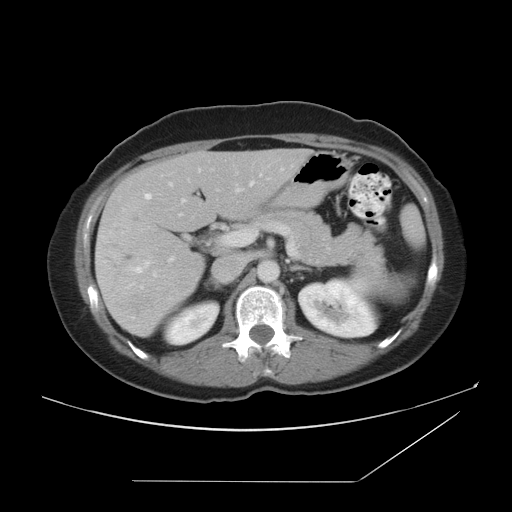 Image size 512x512. CT scan slice.
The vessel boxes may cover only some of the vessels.
hepatic_vessel:
  - bbox=[169, 182, 172, 185]
  - bbox=[145, 261, 148, 265]
  - bbox=[181, 199, 184, 202]
  - bbox=[168, 257, 173, 261]
  - bbox=[280, 168, 283, 170]
  - bbox=[145, 194, 150, 198]
  - bbox=[140, 286, 142, 288]
  - bbox=[153, 272, 156, 276]
  - bbox=[250, 181, 253, 185]
  - bbox=[235, 184, 242, 191]
  - bbox=[179, 214, 182, 215]
  - bbox=[99, 235, 103, 237]
  - bbox=[127, 284, 132, 287]
  - bbox=[129, 267, 141, 272]
  - bbox=[198, 168, 200, 171]